Field of view 700x700 mm | 512x512 px | Abdomen | Slice 455/687 | CT scan slice

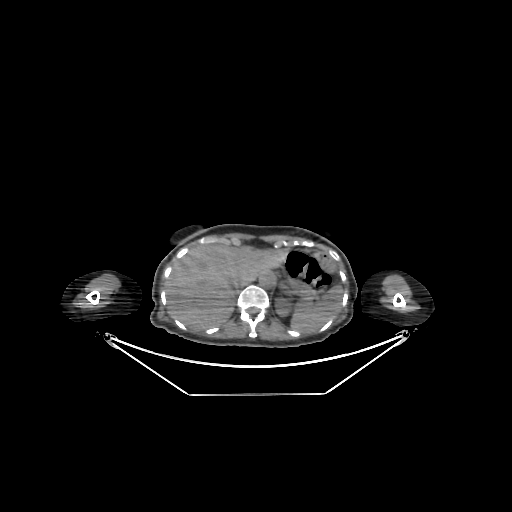

{"liver": [{"x1": 164, "y1": 243, "x2": 282, "y2": 329}], "kidney": [{"x1": 275, "y1": 297, "x2": 293, "y2": 316}]}